FLAIR MR.
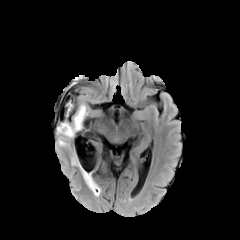
T1-weighted MR.
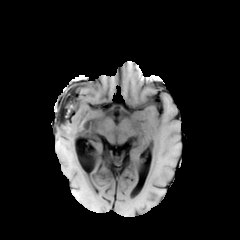
Post-contrast T1-weighted MR.
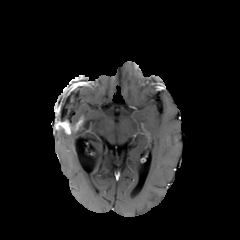
T2-weighted magnetic resonance.
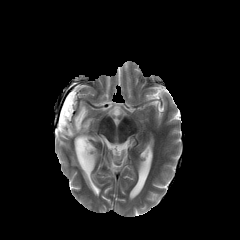
240x240 | Head
Non-enhancing tumor core at box=[58, 114, 77, 130].
Enhancing tumor at box=[56, 120, 70, 133].
Edema at box=[77, 159, 100, 195]; box=[57, 100, 88, 145].